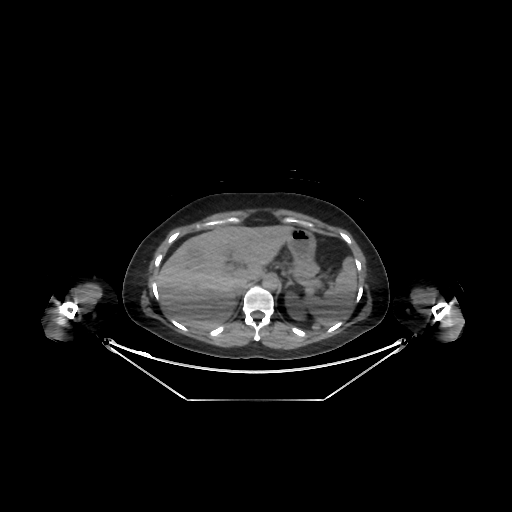

512x512 px; CT

The liver lies within box(154, 224, 292, 339). The kidney appears at box(285, 291, 310, 321).